FLAIR MR.
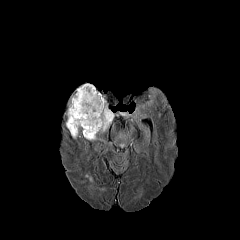
T1-weighted MR image.
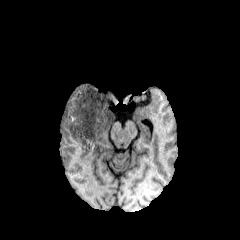
Post-contrast T1-weighted MR.
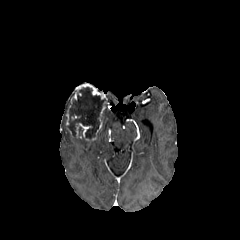
T2-weighted MRI.
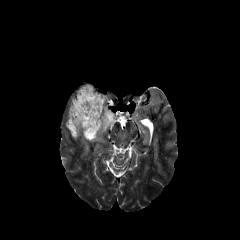
Brain
{
  "non-enhancing_tumor_core": [
    "64:87:108:138"
  ],
  "enhancing_tumor": [
    "73:82:106:115",
    "65:113:78:139",
    "79:121:102:142"
  ],
  "edema": [
    "98:111:114:135",
    "99:138:107:148"
  ]
}